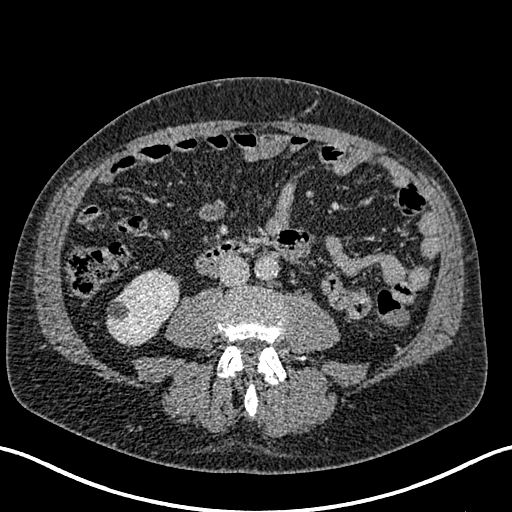 Abdomen | CT
Annotated regions:
- kidney: left=107, top=272, right=179, bottom=344